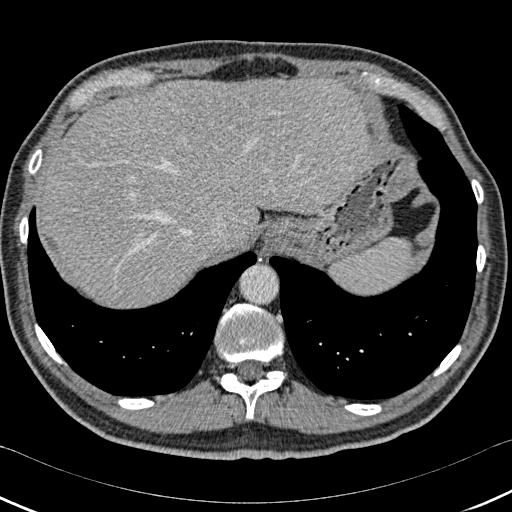

Liver. CT. <segmentation>
  <liver>region(37, 77, 366, 307)</liver>
  <lung>region(27, 206, 256, 397); region(269, 103, 477, 403)</lung>
  <bone>region(28, 149, 41, 173); region(215, 304, 282, 362); region(434, 345, 461, 375); region(472, 179, 483, 203); region(35, 324, 62, 363); region(118, 398, 153, 409); region(221, 371, 283, 418); region(19, 217, 28, 243); region(345, 404, 380, 415); region(476, 245, 485, 271)</bone>
</segmentation>